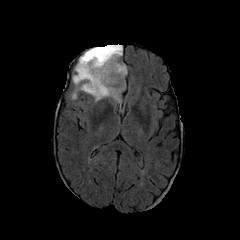
FLAIR MR image.
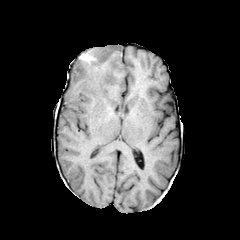
T1-weighted MR.
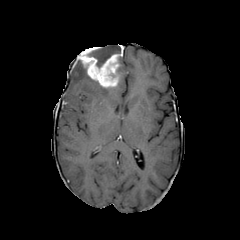
Post-contrast T1-weighted MR image.
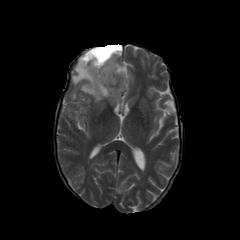
T2-weighted MRI of the same slice.
Image size 240x240
Enhancing tumor: rect(78, 46, 123, 87).
Edema: rect(71, 60, 127, 102).
Non-enhancing tumor core: rect(77, 61, 89, 77); rect(118, 56, 121, 81); rect(90, 44, 121, 67).